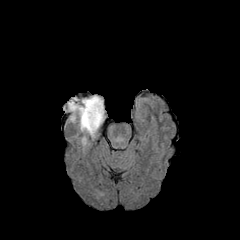
FLAIR MR image.
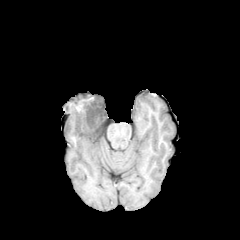
T1-weighted MRI.
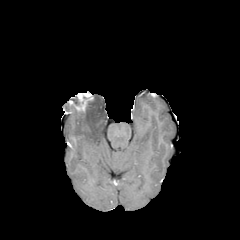
Post-contrast T1-weighted MRI.
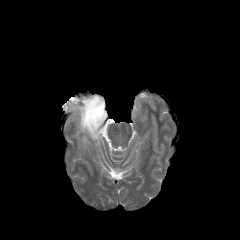
T2-weighted magnetic resonance.
Non-enhancing tumor core = box=[67, 96, 103, 123].
Edema = box=[93, 95, 103, 105]; box=[66, 105, 104, 145].